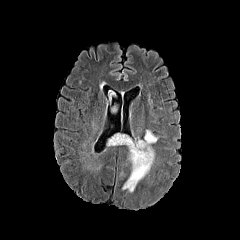
FLAIR MRI.
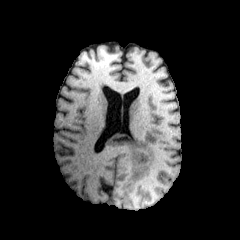
T1-weighted MR image.
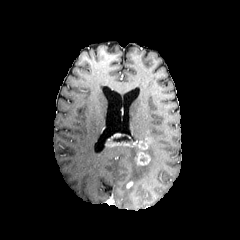
Post-contrast T1-weighted MR image.
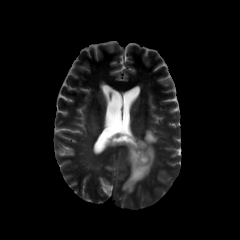
T2-weighted magnetic resonance.
240x240; Head
Edema — 145 129 157 142, 123 143 154 192.
Enhancing tumor — 105 137 151 165.
Non-enhancing tumor core — 110 134 131 142.